FLAIR MR.
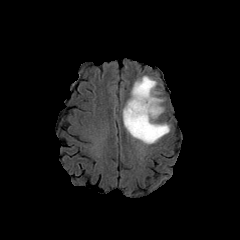
T1-weighted magnetic resonance.
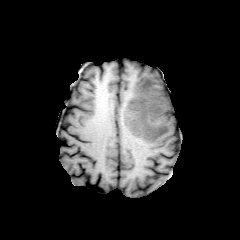
Post-contrast T1-weighted magnetic resonance.
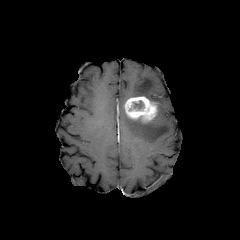
T2-weighted MR.
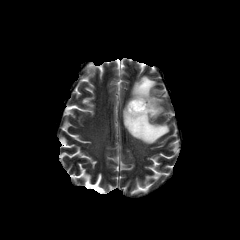
Annotated regions:
• edema: bbox(122, 75, 169, 144)
• non-enhancing tumor core: bbox(134, 101, 143, 109)
• enhancing tumor: bbox(125, 96, 158, 122)